Slice 46 of 155, Brain
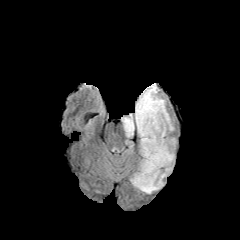
FLAIR magnetic resonance.
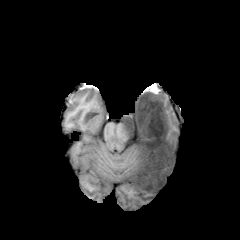
T1-weighted MR.
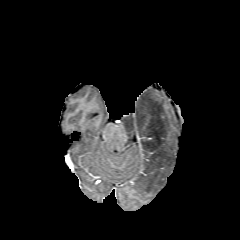
Post-contrast T1-weighted MR image.
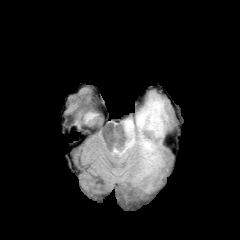
T2-weighted magnetic resonance.
Findings:
- edema: 122, 88, 173, 193; 125, 143, 141, 183
- non-enhancing tumor core: 125, 100, 167, 191